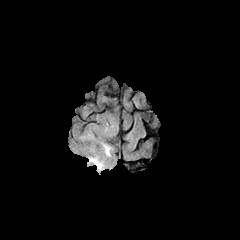
FLAIR MR image.
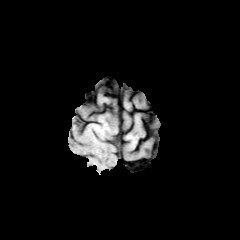
T1-weighted MR image of the same slice.
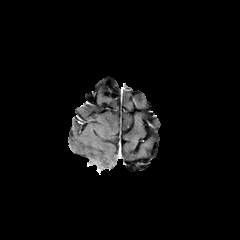
Post-contrast T1-weighted MR.
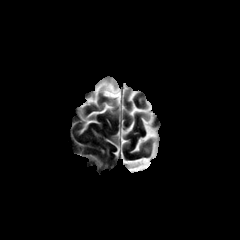
Same slice, T2-weighted MRI.
Brain.
2 edema regions are bounded by bbox(88, 141, 113, 170); bbox(82, 133, 94, 139).